FLAIR magnetic resonance.
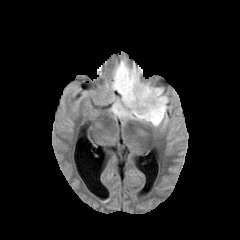
T1-weighted MR image.
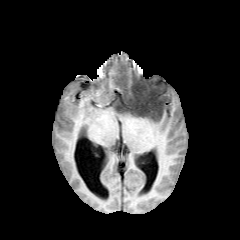
Post-contrast T1-weighted MR image.
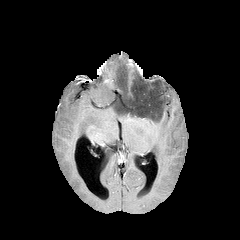
T2-weighted MRI.
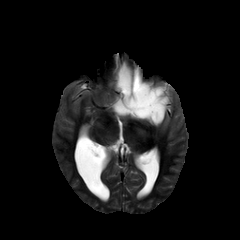
240x240
Non-enhancing tumor core = [x1=114, y1=66, x2=166, y2=122].
Edema = [x1=110, y1=58, x2=170, y2=128], [x1=146, y1=78, x2=159, y2=84].